512x512, CT, Field of view 432 mm wide, 0.70 mm slice spacing
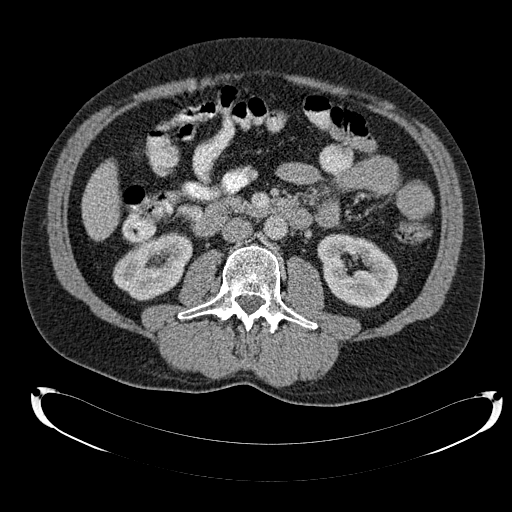
The liver appears at 82, 164, 119, 239. 2 kidney regions are bounded by 318, 234, 397, 307; 114, 234, 191, 299.